Abdomen, Slice 92/247, CT image, Field of view 500 mm wide, 3.27 mm slice spacing
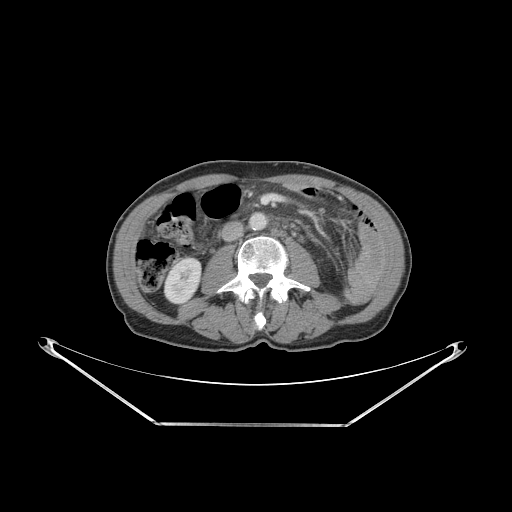 Annotated regions:
* kidney: (x1=165, y1=258, x2=200, y2=302)
* bone: (x1=218, y1=236, x2=309, y2=329)